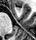
MR image. 36x40 px.
The anterior hippocampus is bounded by [17,8,19,10].